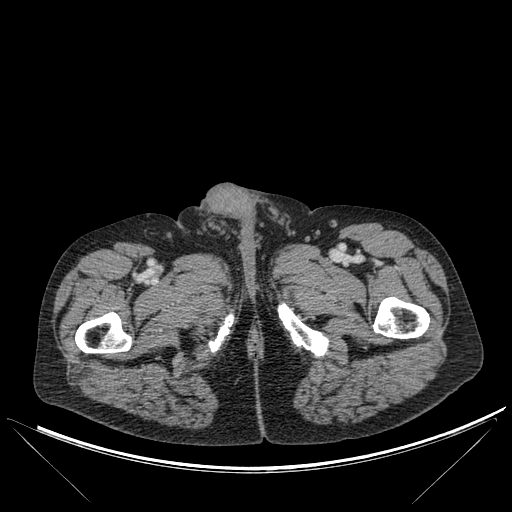 Computed tomography. 512x512.

{
  "bone": [
    "(209,314,233,351)",
    "(373,297,429,338)",
    "(278,303,328,355)",
    "(75,312,131,353)"
  ]
}